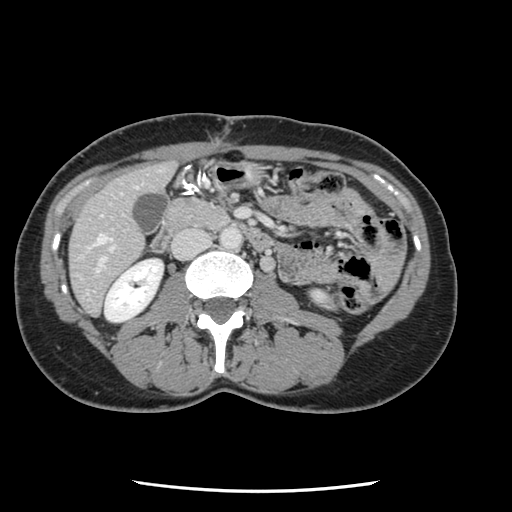
CT image | 512x512 px | Abdomen
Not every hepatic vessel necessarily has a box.
Segmented structures:
- hepatic vessel: left=136, top=186, right=137, bottom=187; left=94, top=234, right=112, bottom=250; left=97, top=257, right=104, bottom=269